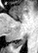 Image size 38x53 | Medial temporal lobe | MRI
anterior hippocampus: l=11, t=15, r=16, b=18 | posterior hippocampus: l=12, t=38, r=25, b=48